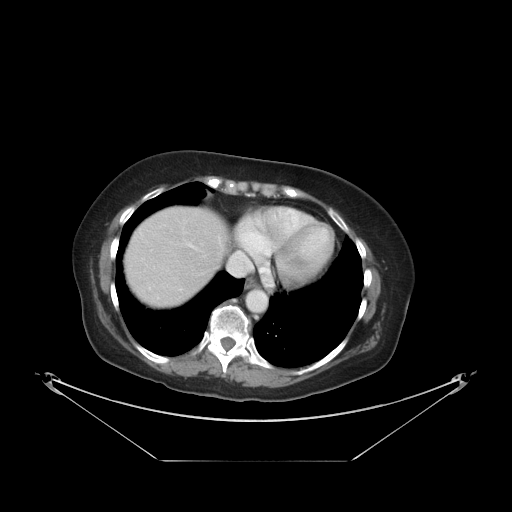
Computed tomography
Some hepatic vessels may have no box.
Hepatic vessel at bbox(227, 256, 249, 275).